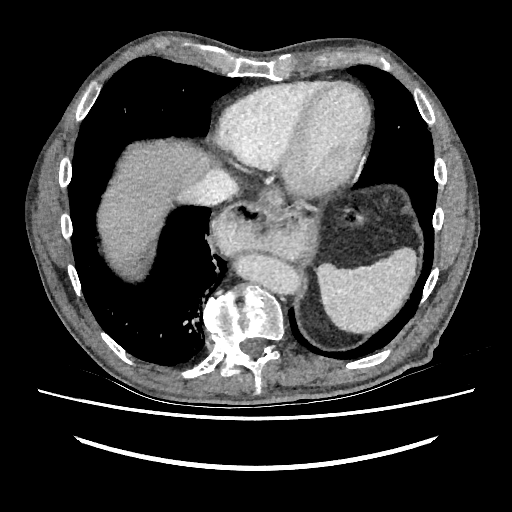

Computed tomography
liver: (98,140,214,280) | liver lesion: (116,239,155,278)